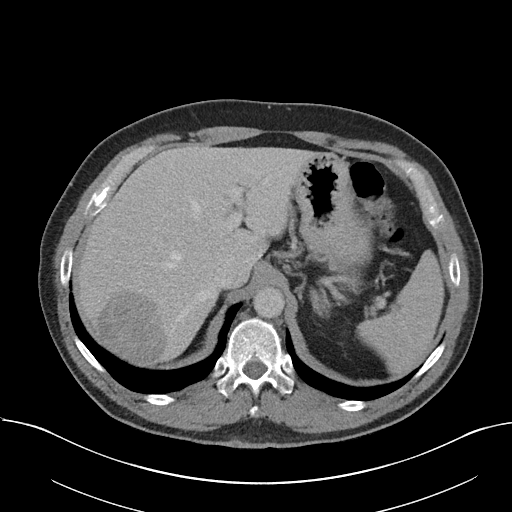 CT

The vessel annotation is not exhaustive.
Annotated regions:
- liver tumor: 98:294:166:363
- hepatic vessel (most prominent 15 of 18): 172:325:174:330, 196:217:197:219, 211:283:213:286, 198:291:216:300, 193:202:199:211, 247:218:249:220, 161:262:173:267, 231:188:242:204, 176:309:187:320, 220:233:222:235, 222:280:229:287, 228:214:241:232, 171:251:180:259, 252:250:262:260, 242:182:244:184